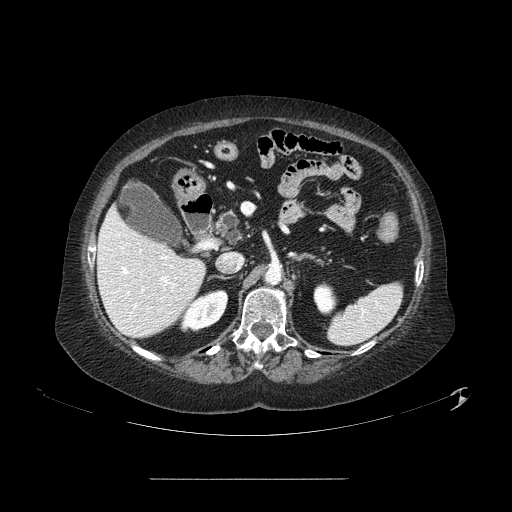
CT slice
Pancreas: bbox(219, 210, 241, 242).